512x512; CT image
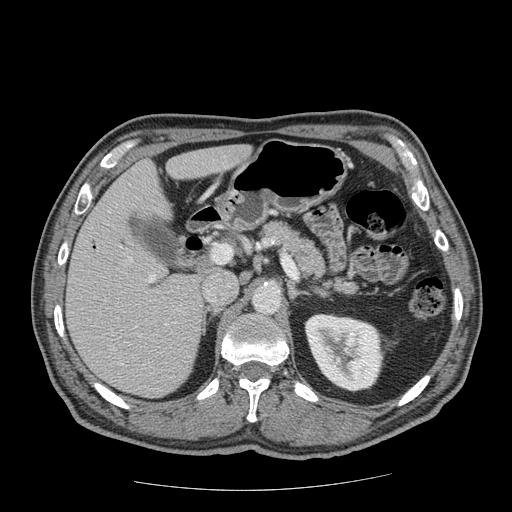

The pancreas appears at (257,218,366,300).